FLAIR magnetic resonance.
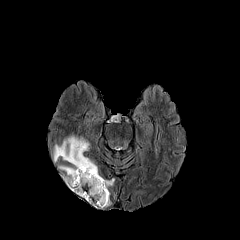
T1-weighted MRI.
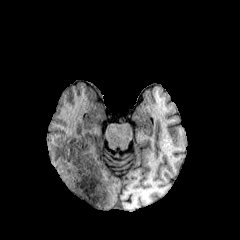
Post-contrast T1-weighted MR.
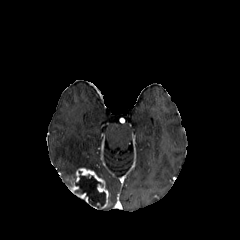
T2-weighted MRI.
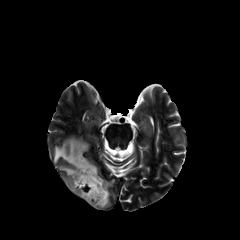
{"enhancing_tumor": ["l=74, t=168, r=109, b=208", "l=66, t=178, r=88, b=202"], "edema": ["l=105, t=179, r=114, b=187", "l=50, t=135, r=100, b=177"], "non-enhancing_tumor_core": ["l=74, t=171, r=108, b=210"]}